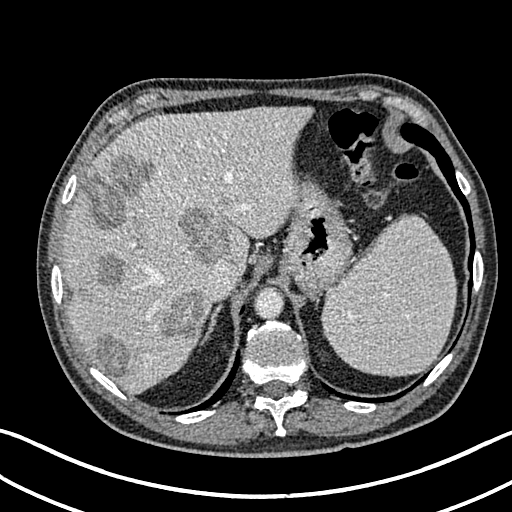
Liver, CT slice, 512x512 px

Findings:
• liver lesion: bbox(131, 223, 147, 240); bbox(177, 206, 230, 264); bbox(82, 153, 155, 229); bbox(94, 335, 131, 378); bbox(159, 291, 205, 341); bbox(79, 276, 92, 300); bbox(98, 255, 125, 286)
• liver: bbox(63, 108, 310, 390)